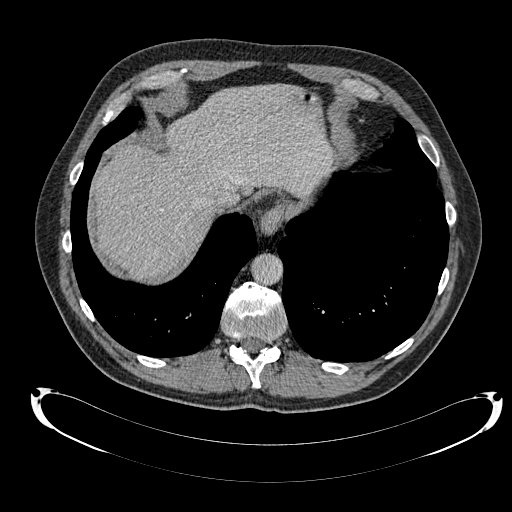

CT image
<segmentation>
  <liver>bbox(96, 85, 332, 279)</liver>
</segmentation>